CT slice
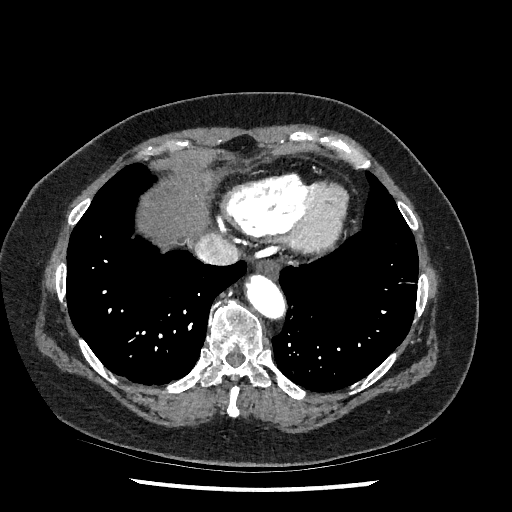 liver:
  - {"x1": 140, "y1": 175, "x2": 209, "y2": 244}